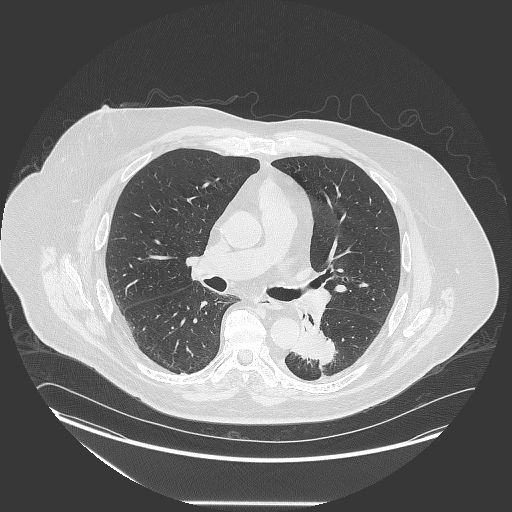
512x512 px | Computed tomography | Chest
{
  "lung_tumor": [
    "289,310,339,371"
  ]
}